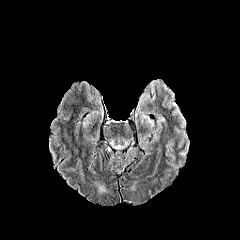
FLAIR MRI.
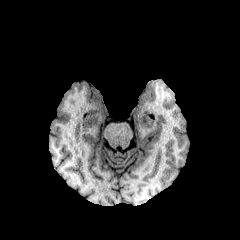
Same slice, T1-weighted MR image.
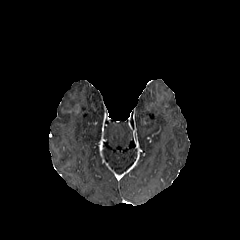
Post-contrast T1-weighted magnetic resonance.
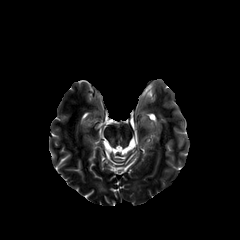
T2-weighted MRI of the same slice.
Head
Segmented structures:
- edema: <box>143,115,154,129</box>